CT slice, Slice 31 of 135
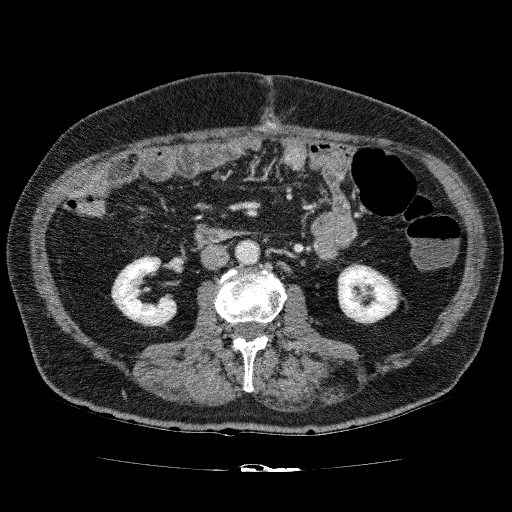 3 kidney regions are located at (112,256,176,325), (338,265,397,322), (165,261,177,268).